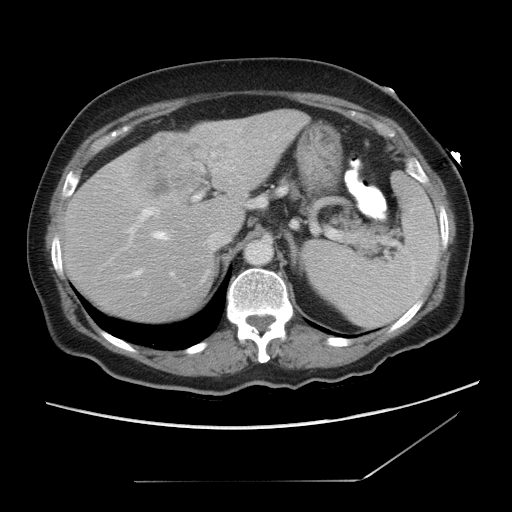

Abdomen, CT scan slice

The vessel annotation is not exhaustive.
5 hepatic vessel regions appear at (x1=194, y1=195, x2=200, y2=199), (x1=153, y1=232, x2=168, y2=240), (x1=129, y1=271, x2=141, y2=276), (x1=130, y1=208, x2=156, y2=231), (x1=209, y1=241, x2=211, y2=244). 2 liver tumor regions are located at (x1=135, y1=137, x2=204, y2=196), (x1=188, y1=145, x2=201, y2=160).